CT slice 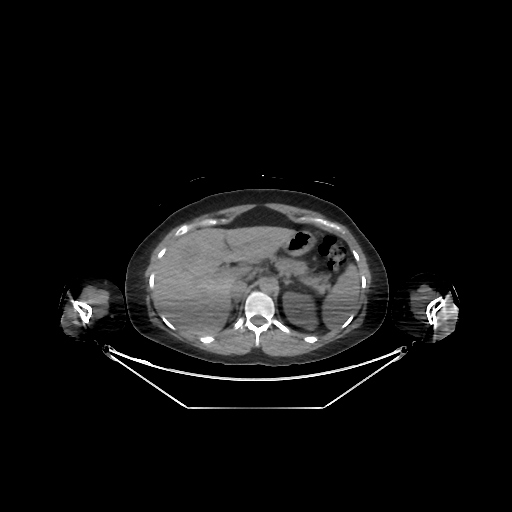

Liver: bounding box <box>151,226,294,339</box>.
Kidney: bounding box <box>282,291,317,330</box>.